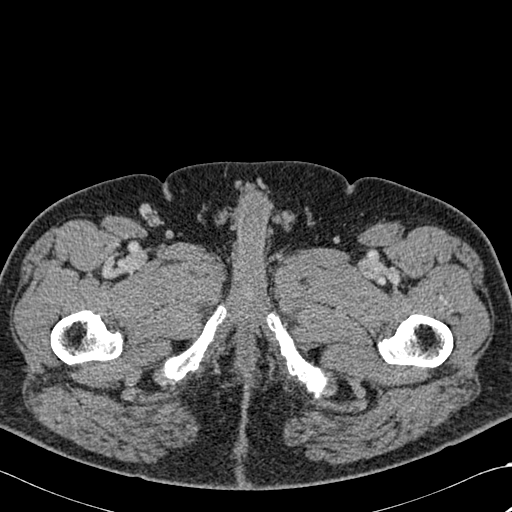

CT | 512x512
Segmented structures:
- bone: <box>51,310,122,364</box>, <box>268,313,326,396</box>, <box>164,306,224,380</box>, <box>379,314,452,367</box>